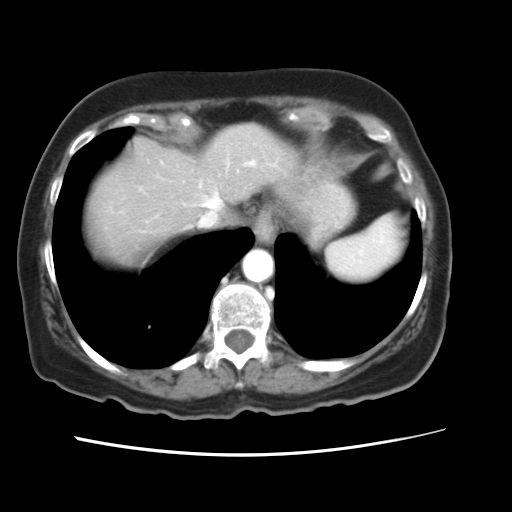
Computed tomography

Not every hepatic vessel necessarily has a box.
2 hepatic vessel regions appear at 226 162 227 163, 245 160 255 166.